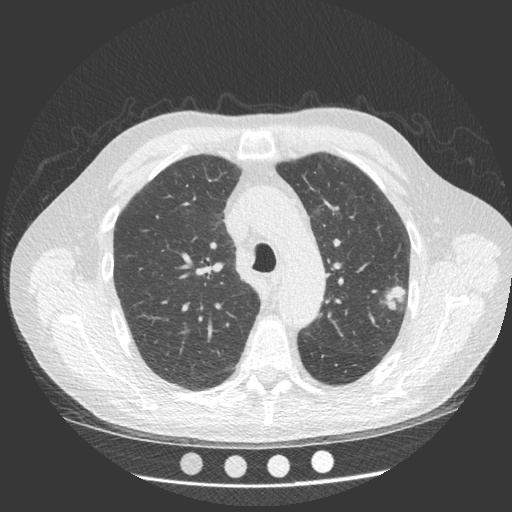

Chest. Computed tomography. Image size 512x512.

Lung tumor = box(379, 284, 407, 313).